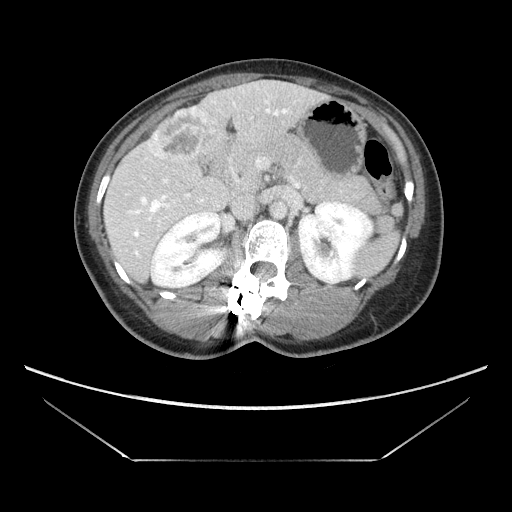 512x512; CT image; Abdomen
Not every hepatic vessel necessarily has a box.
Liver tumor: bounding box (x1=149, y1=107, x2=205, y2=162).